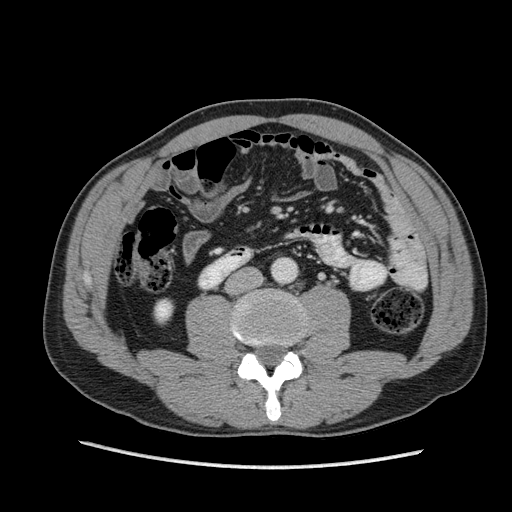
512x512; CT slice
Segmented structures:
* kidney: rect(156, 302, 170, 317)